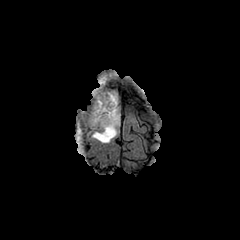
FLAIR magnetic resonance.
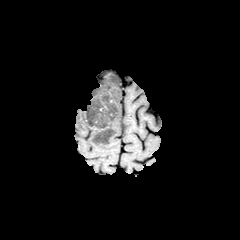
Same slice, T1-weighted MRI.
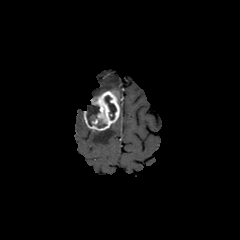
Post-contrast T1-weighted magnetic resonance of the same slice.
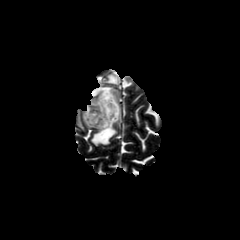
Same slice, T2-weighted magnetic resonance.
Brain | Image size 240x240
The enhancing tumor lies within x1=83 y1=90 x2=120 y2=130. 3 edema regions are located at x1=91 y1=117 x2=120 y2=144, x1=102 y1=74 x2=115 y2=82, x1=92 y1=87 x2=109 y2=96. 2 non-enhancing tumor core regions appear at x1=87 y1=105 x2=99 y2=125, x1=105 y1=96 x2=115 y2=119.